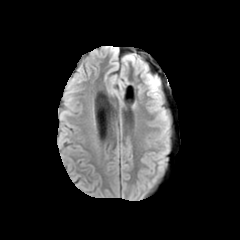
FLAIR MRI.
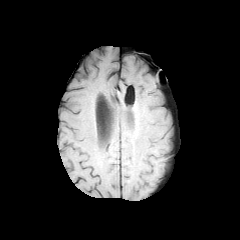
Same slice, T1-weighted magnetic resonance.
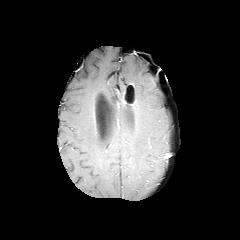
Post-contrast T1-weighted MRI.
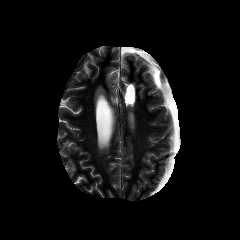
T2-weighted magnetic resonance.
• edema: <box>142,64,167,120</box>